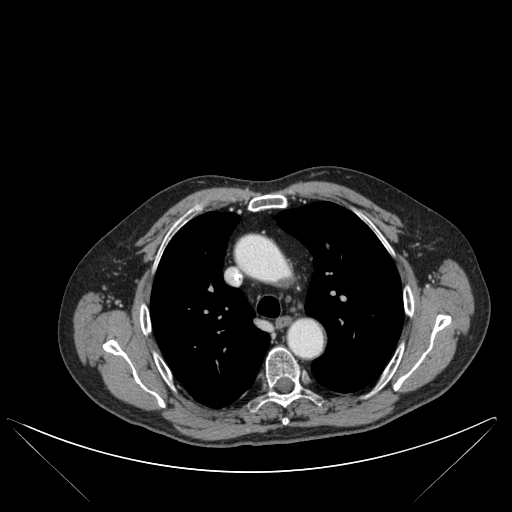

512x512 px | CT image
Lung = box=[257, 296, 279, 317]; box=[151, 211, 268, 407]; box=[275, 202, 403, 392].
Bone = box=[377, 345, 403, 388]; box=[260, 347, 314, 406]; box=[394, 314, 450, 390]; box=[404, 286, 413, 315]; box=[103, 340, 164, 407]; box=[159, 224, 175, 258]; box=[372, 224, 388, 247]; box=[154, 354, 171, 383]; box=[249, 194, 286, 211]; box=[140, 305, 150, 333].